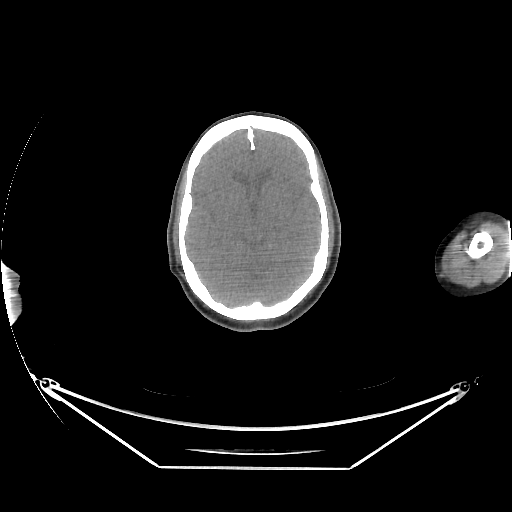
CT scan slice | Head
Brain: bounding box 184,129,321,308.